Field of view 240 mm wide, 1.00 mm slice spacing; Head
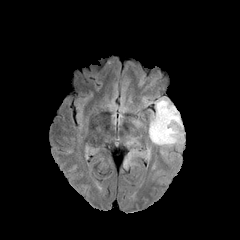
FLAIR magnetic resonance.
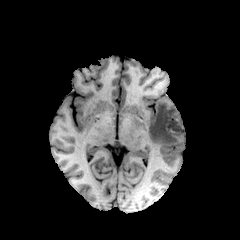
T1-weighted magnetic resonance.
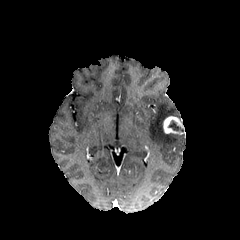
Same slice, post-contrast T1-weighted MR image.
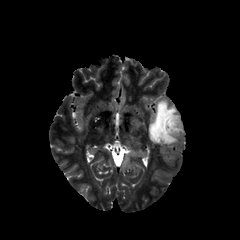
T2-weighted MR image of the same slice.
{
  "non-enhancing_tumor_core": [
    "168 120 183 131"
  ],
  "edema": [
    "148 99 179 144",
    "125 137 140 146"
  ],
  "enhancing_tumor": [
    "162 116 184 134"
  ]
}